512x512 px. Computed tomography. 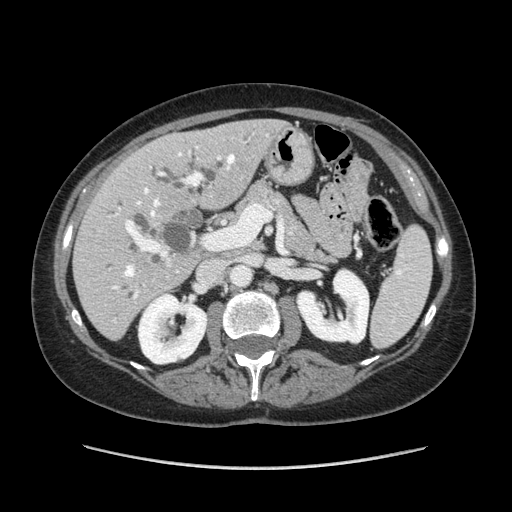

Pancreas — bbox(234, 177, 339, 267).